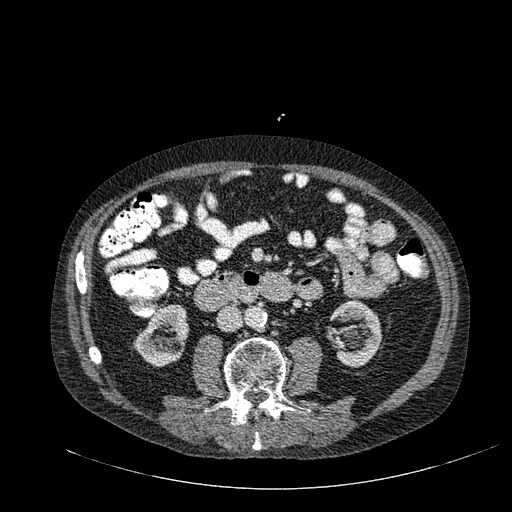 Abdomen. CT. 512x512 px. kidney:
  - region(326, 301, 381, 367)
  - region(133, 304, 189, 366)